512x512 px | CT
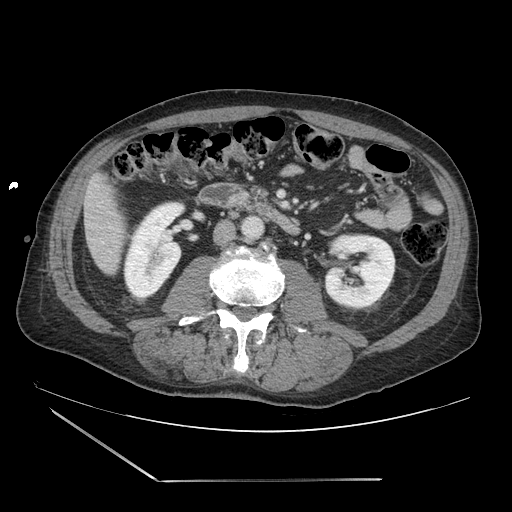 Findings:
* pancreas: <bbox>248, 189, 263, 200</bbox>